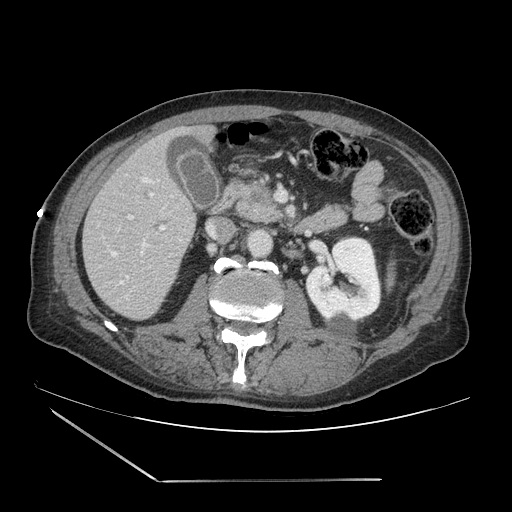 512x512 | Abdomen | Computed tomography
Segmented structures:
* pancreatic tumor: {"x1": 249, "y1": 186, "x2": 270, "y2": 202}
* pancreas: {"x1": 238, "y1": 187, "x2": 280, "y2": 222}